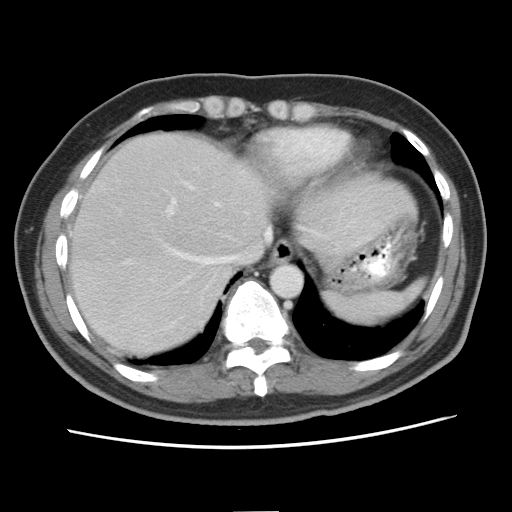

CT image, Liver, 512x512 px
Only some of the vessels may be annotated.
Hepatic vessel = l=214, t=203, r=219, b=206; l=166, t=246, r=259, b=264; l=166, t=199, r=175, b=215; l=265, t=228, r=270, b=239.